CT. 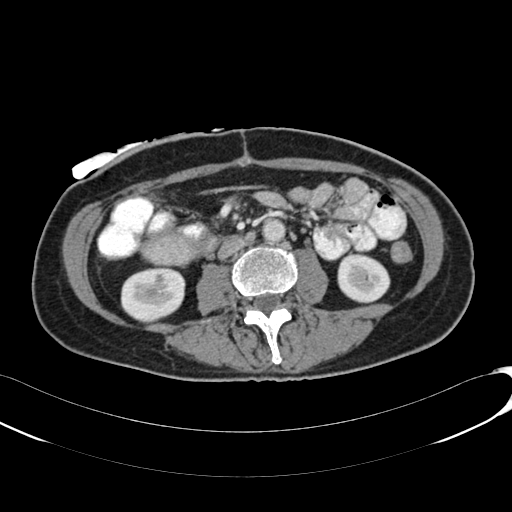

Kidney — {"x1": 338, "y1": 255, "x2": 388, "y2": 301}, {"x1": 122, "y1": 269, "x2": 183, "y2": 320}.